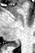
MRI slice | Medial temporal lobe
The posterior hippocampus is located at (8, 41, 19, 47).